Brain; Image size 240x240
FLAIR MRI.
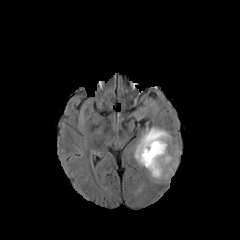
T1-weighted MR.
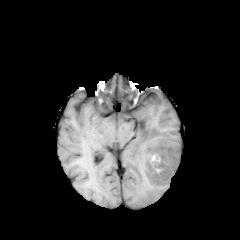
Post-contrast T1-weighted MRI.
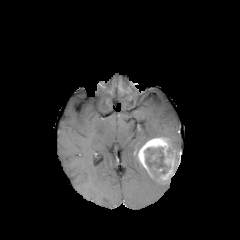
T2-weighted MRI.
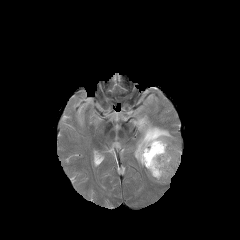
Segmented structures:
- non-enhancing tumor core: (x1=145, y1=147, x2=170, y2=183)
- edema: (x1=131, y1=121, x2=181, y2=168)
- enhancing tumor: (x1=137, y1=137, x2=178, y2=183)